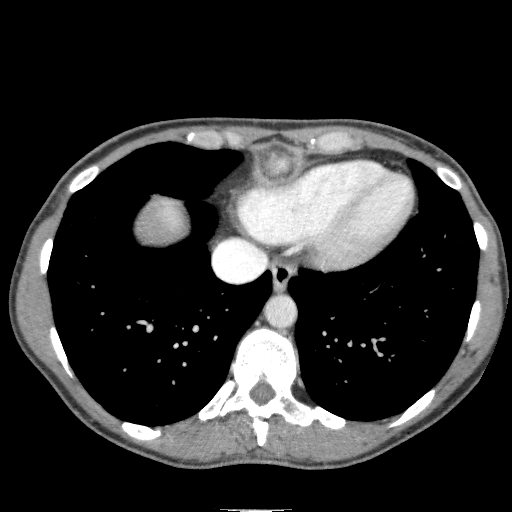 512x512 px. CT image.

Annotated regions:
• liver: 264:158:292:177, 137:199:187:241